Slice index 23 | Image width 35 mm | 35x52 | MRI 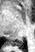
The posterior hippocampus is at bbox(9, 39, 24, 46).